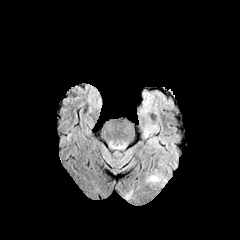
FLAIR MRI.
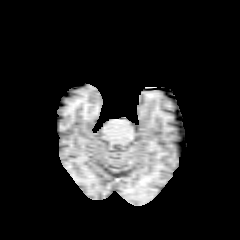
T1-weighted MR of the same slice.
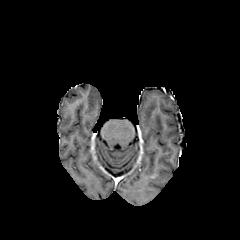
Post-contrast T1-weighted MRI of the same slice.
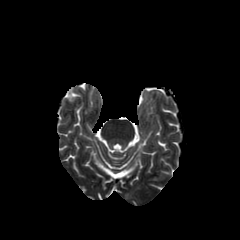
Same slice, T2-weighted magnetic resonance.
Brain.
Edema = bbox(147, 171, 165, 183).